CT
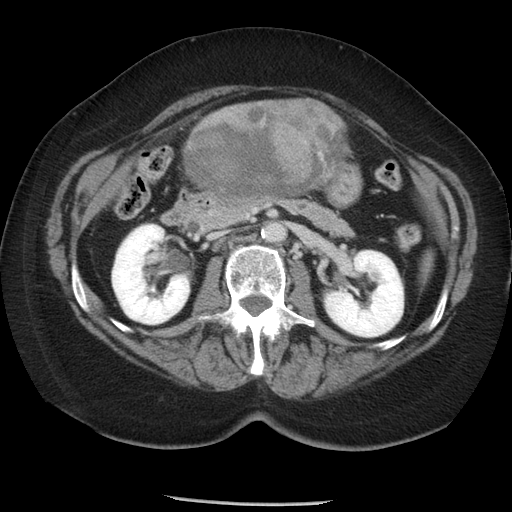 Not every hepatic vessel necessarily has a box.
Liver tumor: bounding box 184 99 346 196.